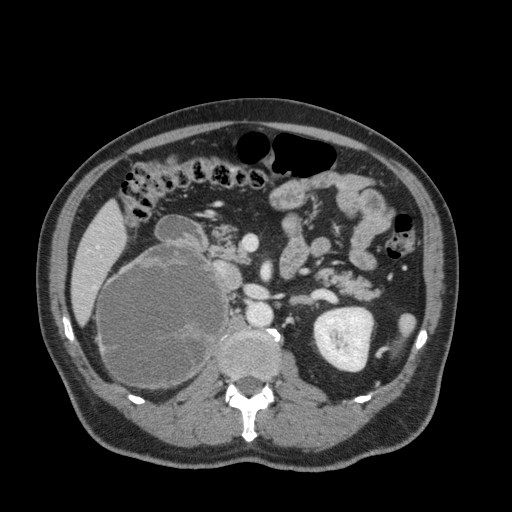

CT.

Kidney: bounding box l=314, t=308, r=372, b=370.
Liver: bounding box l=73, t=201, r=125, b=323.